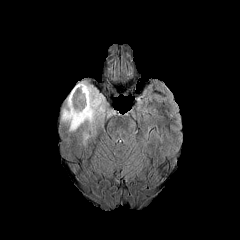
FLAIR MR image.
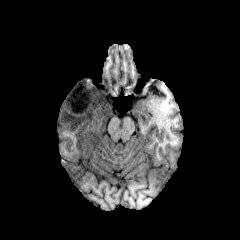
T1-weighted MRI of the same slice.
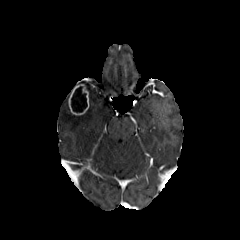
Post-contrast T1-weighted MRI.
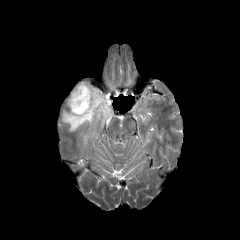
T2-weighted MR.
Image size 240x240
Non-enhancing tumor core at {"x1": 70, "y1": 86, "x2": 87, "y2": 111}.
Enhancing tumor at {"x1": 68, "y1": 84, "x2": 89, "y2": 115}.
Edema at {"x1": 83, "y1": 134, "x2": 89, "y2": 147}, {"x1": 60, "y1": 81, "x2": 115, "y2": 132}.